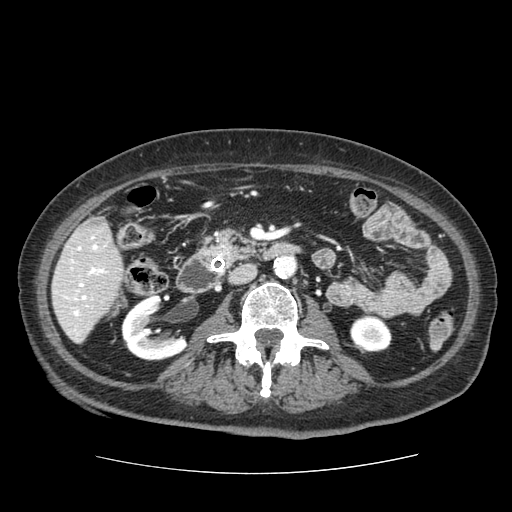 CT | Abdomen
<segmentation>
  <pancreas>202 231 256 263</pancreas>
</segmentation>